Slice 74/100; Heart; Magnetic resonance

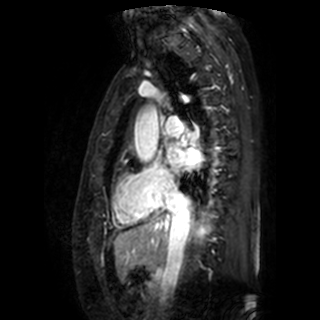
left atrium: region(167, 147, 201, 172)